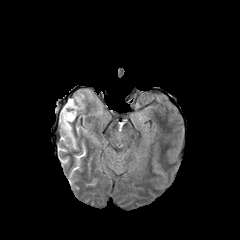
FLAIR MR image.
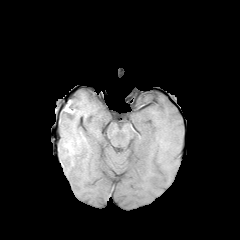
T1-weighted MR image of the same slice.
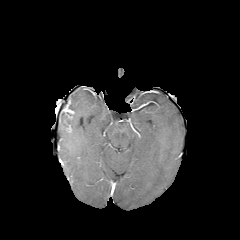
Post-contrast T1-weighted MR image.
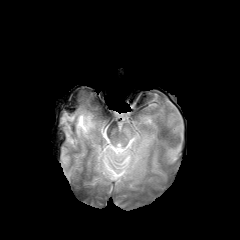
T2-weighted MR.
{
  "non-enhancing_tumor_core": [
    "63, 112, 74, 124"
  ],
  "edema": [
    "132, 151, 141, 160",
    "113, 153, 126, 171",
    "59, 94, 90, 149"
  ]
}